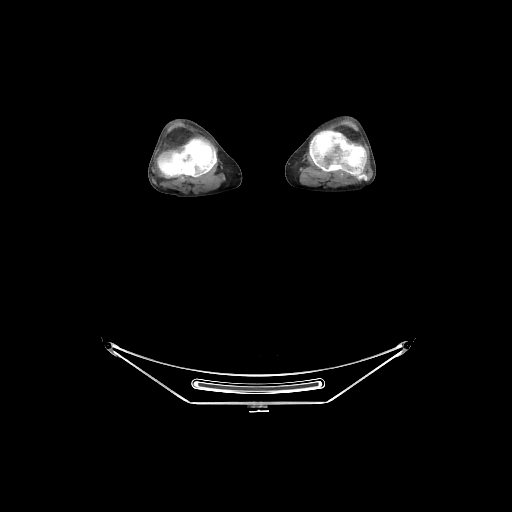

512x512 px | Computed tomography

Bone at x1=309 y1=131 x2=366 y2=179, x1=157 y1=138 x2=216 y2=177.